Field of view 35 mm wide, 1.00 mm slice spacing, Medial temporal lobe, MRI, Slice index 12
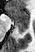
posterior_hippocampus:
  - <bbox>14, 24, 29, 33</bbox>
anterior_hippocampus:
  - <bbox>7, 7, 29, 23</bbox>